Slice 468 of 689. Chest. 512x512. Computed tomography.

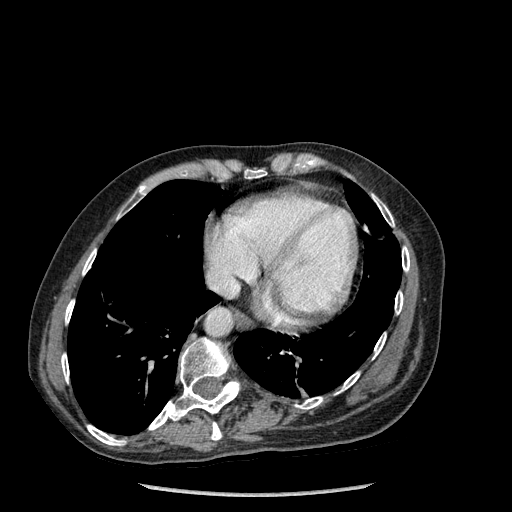
2 lung regions appear at bbox=[233, 178, 401, 398]; bbox=[67, 180, 223, 435]. 14 bone regions are bounded by bbox=[335, 372, 360, 394]; bbox=[371, 194, 394, 226]; bbox=[244, 169, 266, 178]; bbox=[395, 291, 403, 314]; bbox=[82, 248, 96, 275]; bbox=[294, 397, 322, 409]; bbox=[148, 337, 239, 430]; bbox=[402, 246, 409, 271]; bbox=[65, 300, 74, 324]; bbox=[117, 185, 146, 219]; bbox=[372, 332, 386, 359]; bbox=[87, 425, 125, 445]; bbox=[61, 353, 69, 383]; bbox=[211, 422, 221, 440].